CT; Slice 501 of 896; Image size 512x512
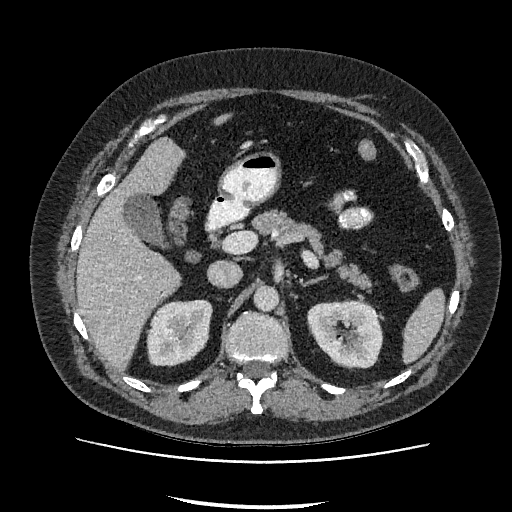 {"kidney": ["bbox(148, 300, 211, 364)", "bbox(308, 302, 381, 366)"], "liver": ["bbox(77, 138, 183, 370)", "bbox(216, 116, 226, 122)"]}